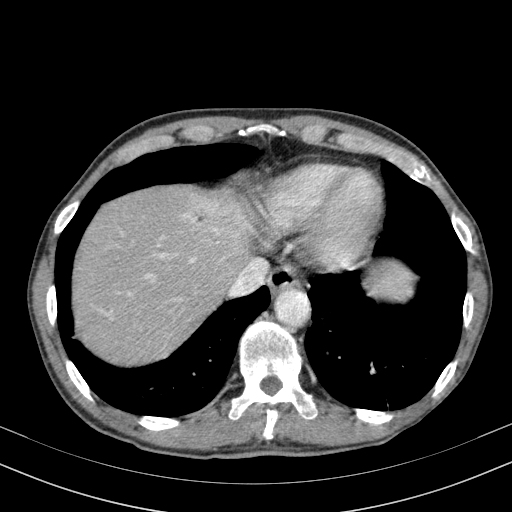

Abdomen | CT image

Liver: bounding box 72:172:268:366.